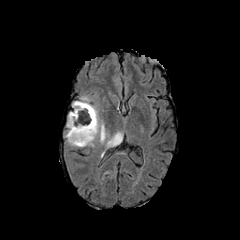
FLAIR MR image.
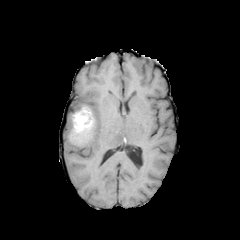
T1-weighted magnetic resonance.
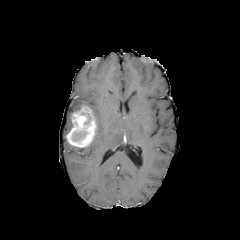
Post-contrast T1-weighted MR image of the same slice.
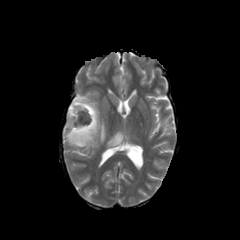
Same slice, T2-weighted MR image.
240x240 px, Head
enhancing_tumor:
  - rect(65, 107, 98, 147)
edema:
  - rect(67, 112, 73, 132)
  - rect(72, 96, 106, 148)
  - rect(106, 131, 123, 147)